Slice 66/155 | Brain
FLAIR MR.
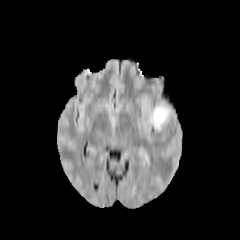
T1-weighted MR.
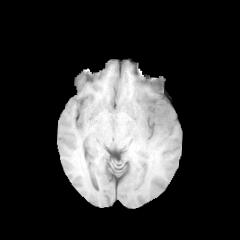
Post-contrast T1-weighted MR.
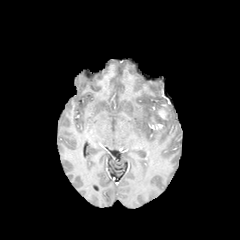
T2-weighted magnetic resonance.
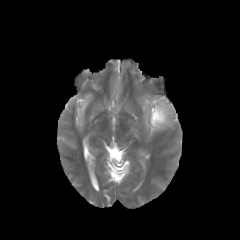
The enhancing tumor is located at {"x1": 159, "y1": 109, "x2": 168, "y2": 120}. 2 edema regions are bounded by {"x1": 151, "y1": 98, "x2": 173, "y2": 130}, {"x1": 157, "y1": 117, "x2": 176, "y2": 139}.